FLAIR MR image.
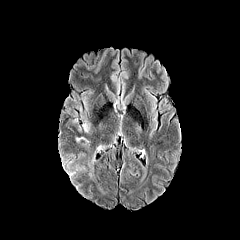
T1-weighted magnetic resonance.
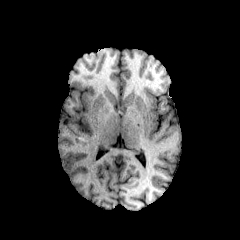
Post-contrast T1-weighted MRI.
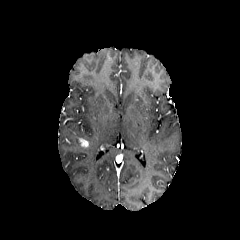
T2-weighted MR image.
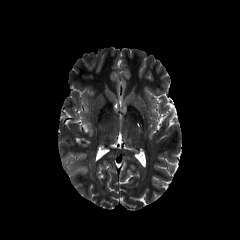
2 edema regions are bounded by region(82, 120, 90, 133); region(88, 146, 99, 171). The enhancing tumor appears at region(79, 138, 90, 148).